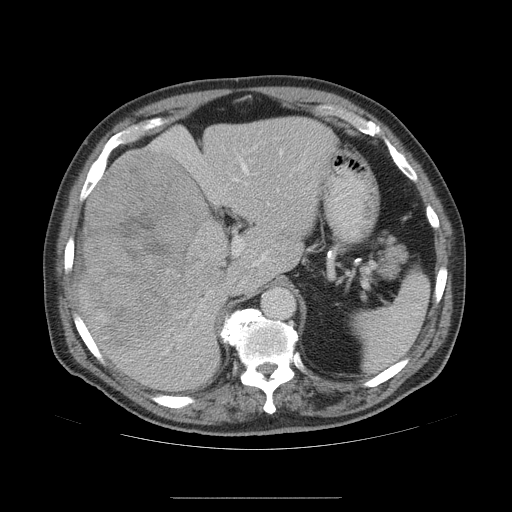

Abdomen; Computed tomography; 512x512 px
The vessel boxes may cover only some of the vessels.
The liver tumor appears at x1=74, y1=150, x2=215, y2=349. The principal 15 hepatic vessel regions (of 18) are located at x1=252, y1=251, x2=268, y2=265; x1=245, y1=182, x2=248, y2=185; x1=234, y1=148, x2=235, y2=151; x1=193, y1=315, x2=195, y2=317; x1=219, y1=188, x2=225, y2=192; x1=232, y1=178, x2=238, y2=181; x1=226, y1=171, x2=228, y2=173; x1=213, y1=200, x2=218, y2=202; x1=282, y1=223, x2=284, y2=226; x1=275, y1=138, x2=281, y2=138; x1=237, y1=157, x2=248, y2=174; x1=179, y1=332, x2=186, y2=336; x1=232, y1=237, x2=245, y2=255; x1=279, y1=149, x2=282, y2=154; x1=162, y1=350, x2=168, y2=353.